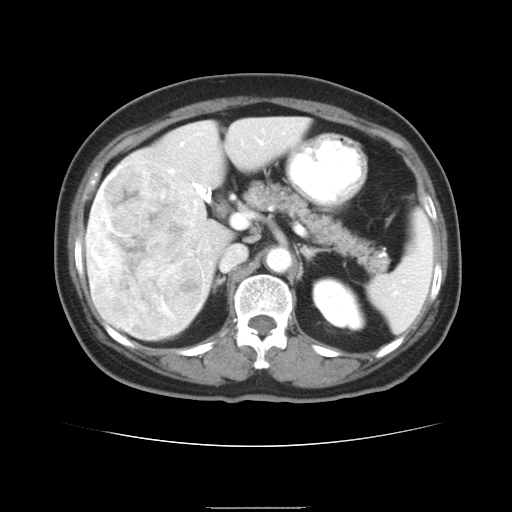
Image size 512x512. CT slice.
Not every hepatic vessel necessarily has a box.
Findings:
• liver tumor: left=86, top=161, right=205, bottom=339
• hepatic vessel: left=168, top=170, right=172, bottom=173; left=180, top=143, right=182, bottom=145; left=257, top=140, right=262, bottom=144